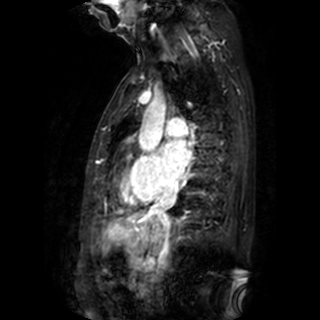 320x320 px | Heart | MR

Annotated regions:
• left atrium: [161, 140, 190, 177]